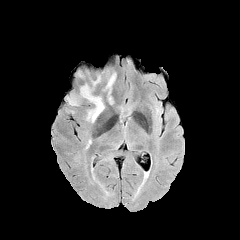
FLAIR magnetic resonance.
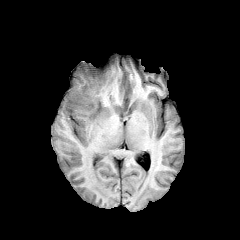
T1-weighted MR image of the same slice.
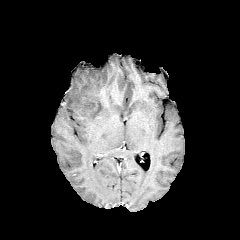
Post-contrast T1-weighted MR of the same slice.
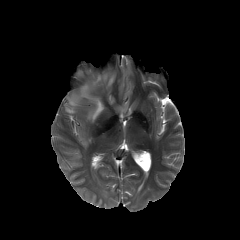
T2-weighted MRI.
240x240 px. Head.
* edema: x1=67 y1=71 x2=116 y2=122